Computed tomography
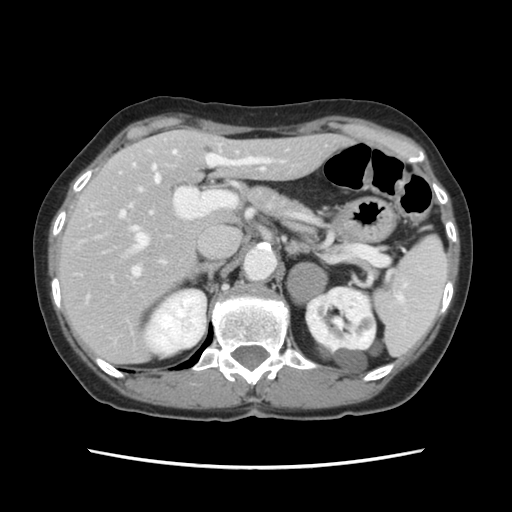

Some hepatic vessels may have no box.
<segmentation>
  <hepatic_vessel><box>133,163,134,165</box>, <box>173,150,176,153</box>, <box>133,227,138,231</box>, <box>206,155,209,158</box>, <box>134,233,147,249</box>, <box>152,166,155,169</box>, <box>119,211,124,217</box>, <box>150,212,152,214</box>, <box>131,267,140,276</box>, <box>154,175,159,181</box>, <box>218,157,271,164</box></hepatic_vessel>
</segmentation>